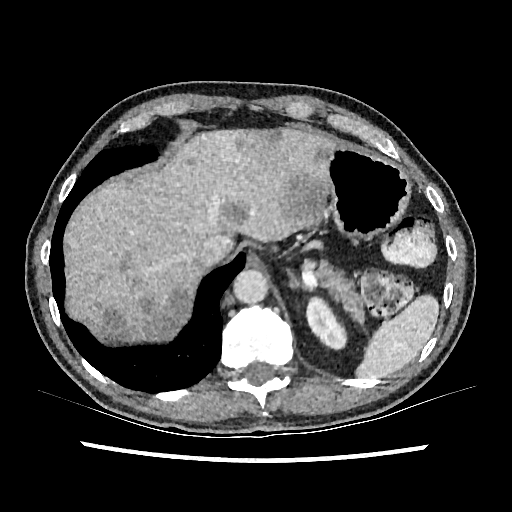

Image size 512x512. CT image.

Liver: bounding box (left=67, top=130, right=330, bottom=320).
Focal liver lesion: bounding box (left=86, top=287, right=192, bottom=341), (left=281, top=171, right=328, bottom=225), (left=234, top=130, right=280, bottom=155), (left=116, top=259, right=131, bottom=272), (left=133, top=276, right=148, bottom=290), (left=185, top=158, right=195, bottom=165), (left=221, top=200, right=249, bottom=225), (left=315, top=148, right=330, bottom=161).
Kidney: bounding box (left=307, top=298, right=345, bottom=348).